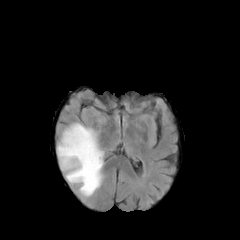
FLAIR MR image.
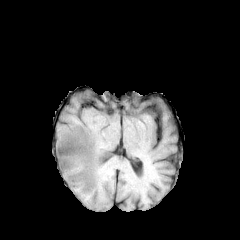
T1-weighted MR image.
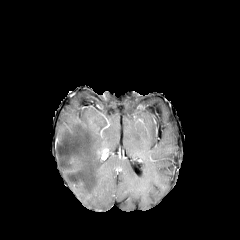
Post-contrast T1-weighted MR image of the same slice.
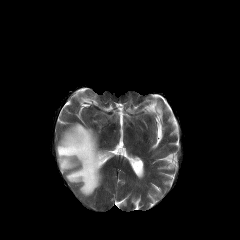
T2-weighted magnetic resonance.
Edema at (57, 123, 103, 196).